CT slice. Image width 700 mm.

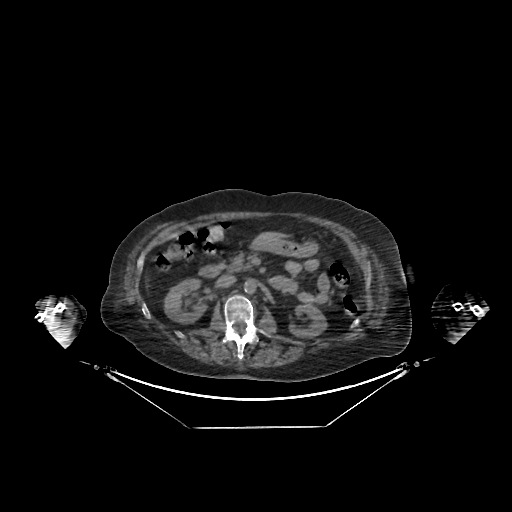

{
  "kidney": [
    "289,302,326,337",
    "164,279,207,323"
  ],
  "liver": [
    "257,235,288,245"
  ]
}